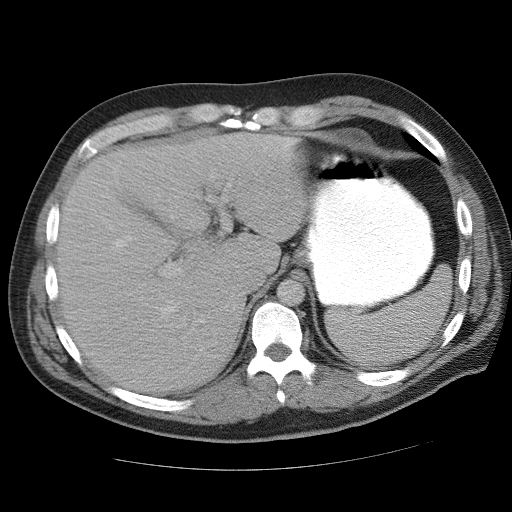

CT slice, Image size 512x512

The spleen lies within x1=326, y1=266, x2=451, y2=369.